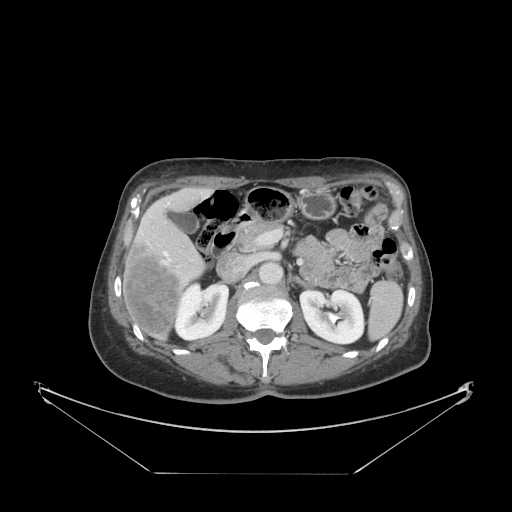 Computed tomography; Image size 512x512

spleen:
  - [369, 282, 401, 339]